Computed tomography; Lower abdomen 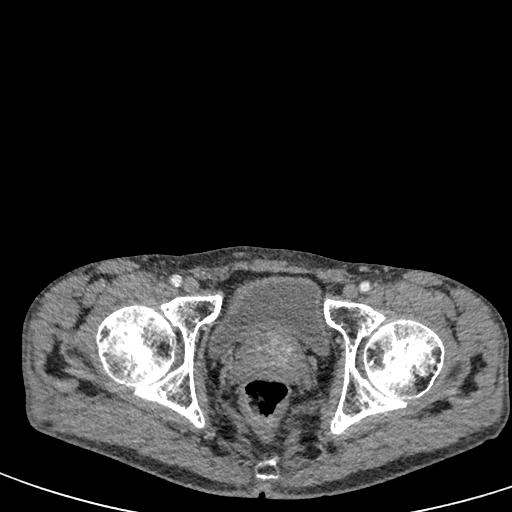
The urinary bladder appears at bbox(208, 276, 329, 358).